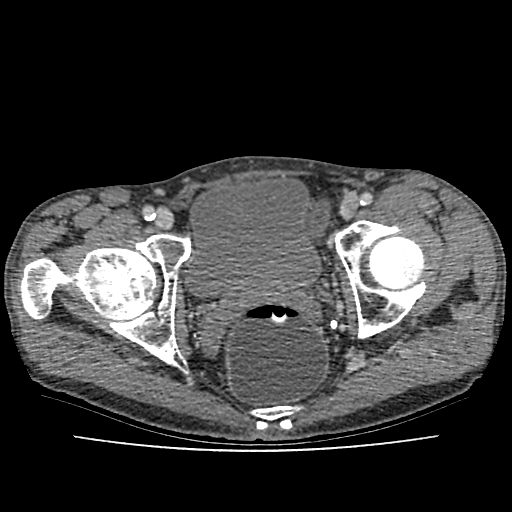
CT slice. Lower abdomen. {"urinary_bladder": ["x1=186 y1=178 x2=321 y2=298"]}